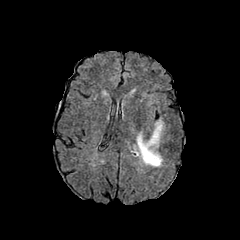
FLAIR MR image.
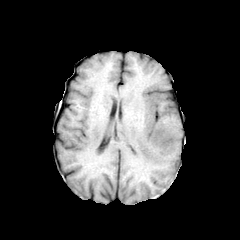
T1-weighted magnetic resonance of the same slice.
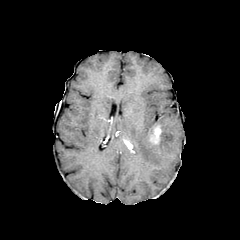
Post-contrast T1-weighted MRI of the same slice.
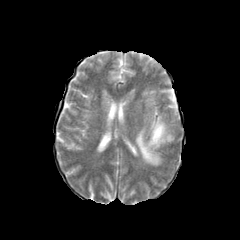
T2-weighted MR image.
Brain.
The enhancing tumor appears at {"x1": 148, "y1": 123, "x2": 163, "y2": 144}. The edema is bounded by {"x1": 132, "y1": 117, "x2": 169, "y2": 166}.